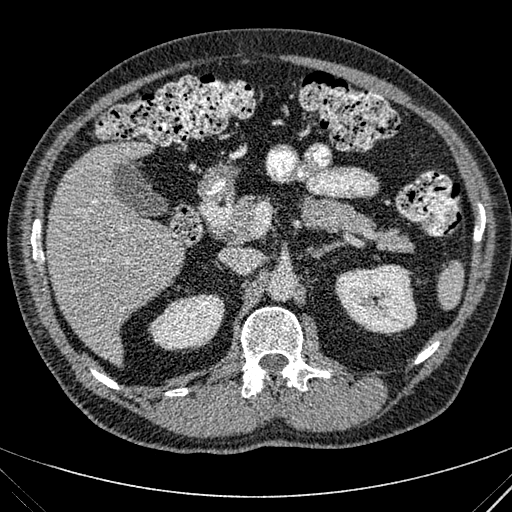

Liver | CT image
Segmented structures:
* kidney: (336, 265, 416, 332), (149, 295, 224, 349)
* liver: (46, 142, 183, 363)